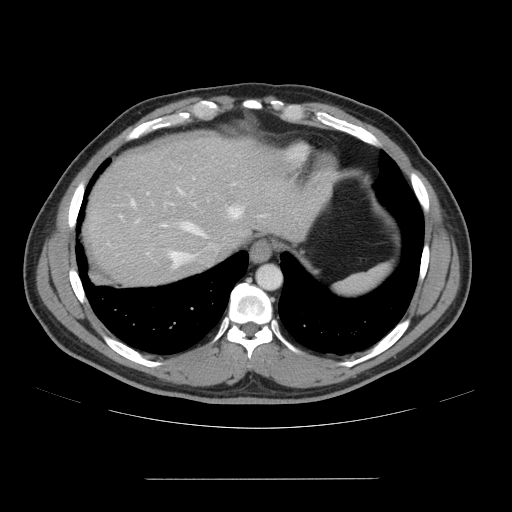
CT image. Abdomen.

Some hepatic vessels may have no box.
hepatic_vessel:
  - 136, 220, 138, 221
  - 169, 203, 171, 204
  - 194, 203, 195, 205
  - 132, 201, 134, 206
  - 178, 189, 181, 192
  - 120, 214, 121, 217
  - 170, 252, 193, 266
  - 161, 223, 165, 226
  - 261, 215, 263, 216
  - 147, 193, 149, 194
  - 181, 222, 204, 235
  - 230, 206, 241, 217